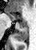 MR image

<segmentation>
  <posterior_hippocampus>bbox(15, 23, 28, 41)</posterior_hippocampus>
  <anterior_hippocampus>bbox(5, 11, 21, 20); bbox(23, 22, 26, 22)</anterior_hippocampus>
</segmentation>